FLAIR MRI.
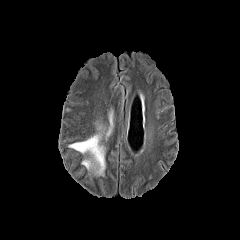
T1-weighted MR image.
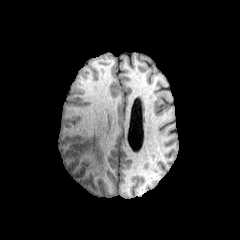
Post-contrast T1-weighted magnetic resonance.
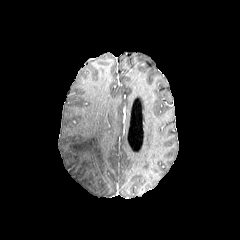
T2-weighted MR image.
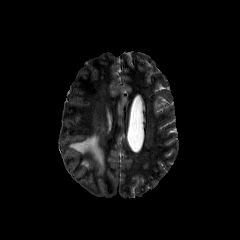
<segmentation>
  <edema>68, 108, 113, 176</edema>
</segmentation>